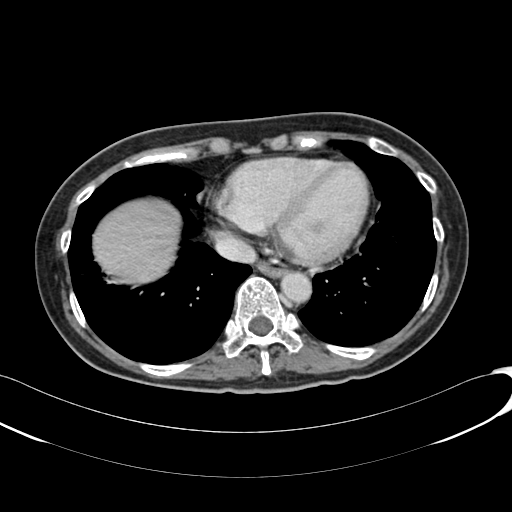
CT
The liver is at [95,200,176,281].